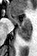
MRI | Image size 37x56 | Hippocampus

Posterior hippocampus at 17,25,31,40.
Anterior hippocampus at 7,13,19,24; 21,18,30,24.